CT slice
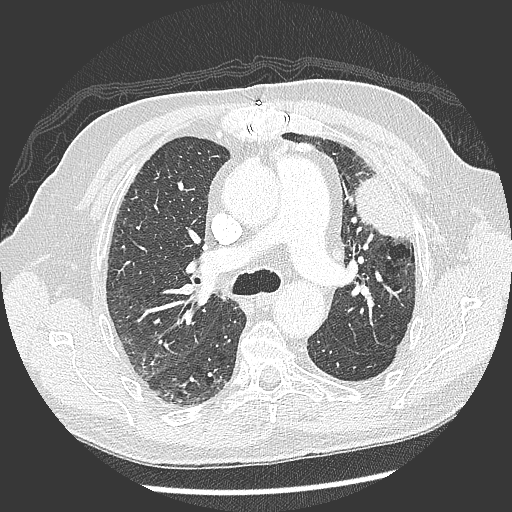
lung tumor: 356,173,411,238